Field of view 240x240 mm
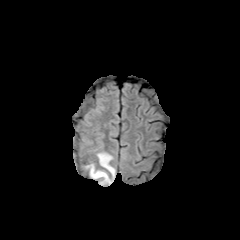
FLAIR magnetic resonance.
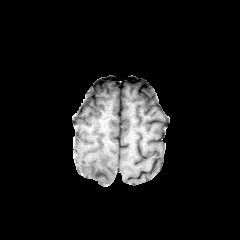
T1-weighted magnetic resonance.
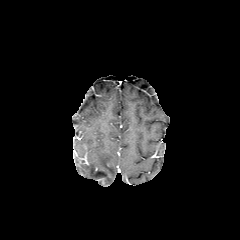
Post-contrast T1-weighted MR image of the same slice.
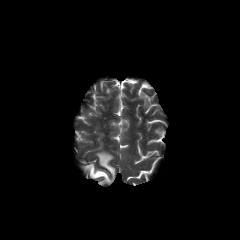
T2-weighted MR.
Edema = l=82, t=151, r=115, b=184.
Non-enhancing tumor core = l=95, t=172, r=107, b=183.